FLAIR MRI.
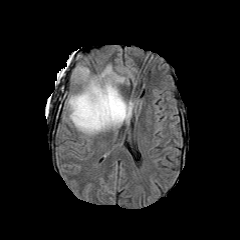
T1-weighted MRI.
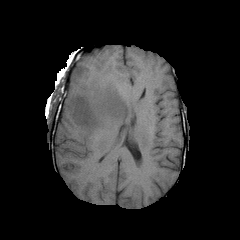
Post-contrast T1-weighted MRI.
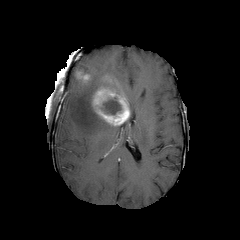
T2-weighted MRI.
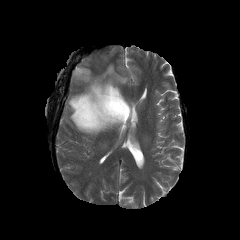
Image size 240x240
Enhancing tumor: bounding box <box>91,86,130,124</box>, <box>74,67,89,81</box>.
Non-enhancing tumor core: bounding box <box>98,77,116,89</box>, <box>103,99,120,114</box>.
Edema: bounding box <box>67,65,125,135</box>, <box>77,66,89,74</box>.